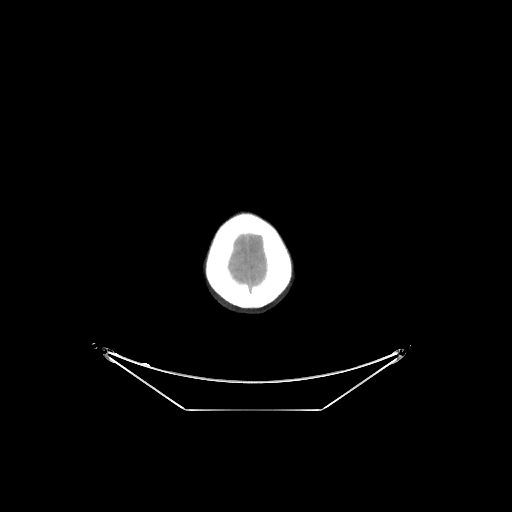

CT scan slice; 512x512; Head
Annotated regions:
• brain: 228:233:266:293